Brain
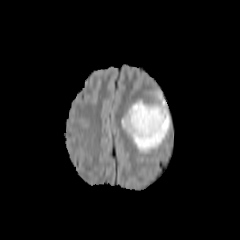
FLAIR magnetic resonance.
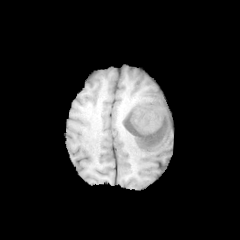
Same slice, T1-weighted MR image.
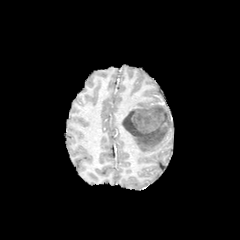
Post-contrast T1-weighted MR image of the same slice.
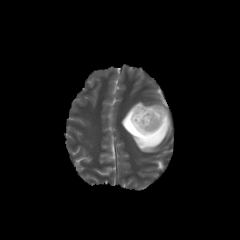
Same slice, T2-weighted MR image.
{"non-enhancing_tumor_core": ["bbox(123, 103, 168, 137)"], "edema": ["bbox(121, 98, 172, 152)"]}